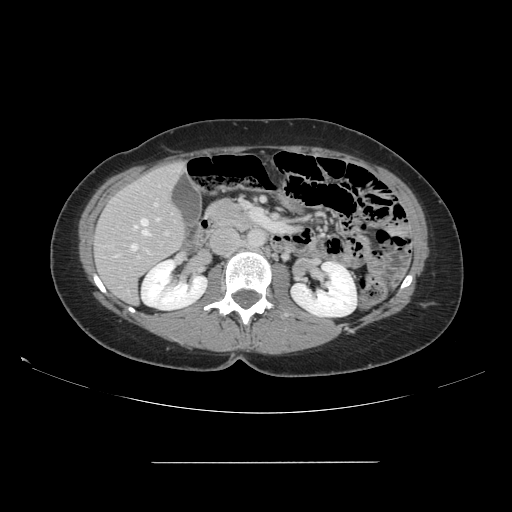

512x512. Liver. CT image. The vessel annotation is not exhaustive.
9 hepatic vessel regions are bounded by [157,218,160,220], [131,245,136,250], [115,254,119,256], [141,218,150,235], [138,256,139,257], [164,232,168,234], [133,226,136,229], [146,250,149,253], [155,204,157,205].